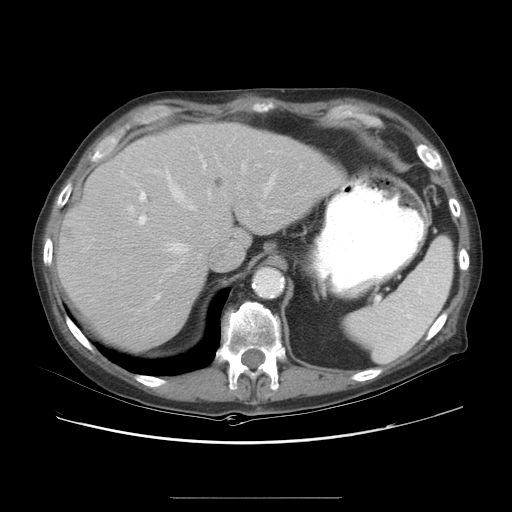
Abdomen, CT scan slice

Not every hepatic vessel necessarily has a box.
Findings:
* liver tumor: <box>214,177,224,187</box>, <box>65,230,72,237</box>
* hepatic vessel: <box>166,169,194,209</box>, <box>240,160,246,173</box>, <box>238,184,240,189</box>, <box>143,197,145,201</box>, <box>166,243,187,252</box>, <box>266,175,274,191</box>